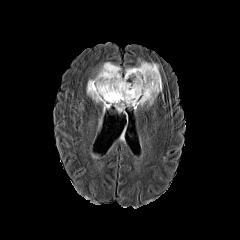
FLAIR MR image.
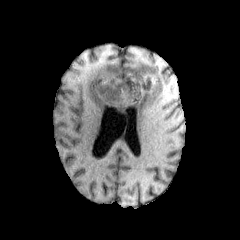
T1-weighted MRI.
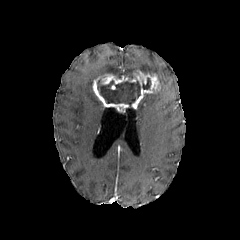
Post-contrast T1-weighted MRI of the same slice.
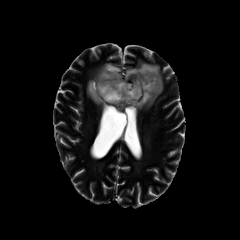
Same slice, T2-weighted MR.
Brain.
{"edema": ["125:59:162:112", "86:62:122:104"], "enhancing_tumor": ["92:70:160:112"], "non-enhancing_tumor_core": ["97:77:151:108"]}